CT slice

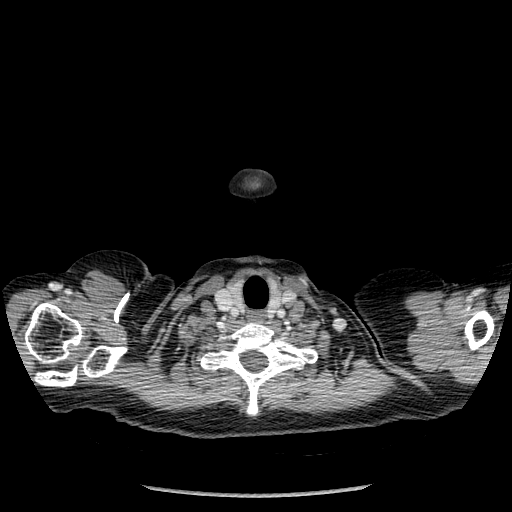 <segmentation>
  <bone>196,323,317,415; 24,302,84,363; 465,310,493,350; 35,345,127,386</bone>
</segmentation>